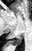

Hippocampus. MR. 32x51 px.
Posterior hippocampus = (x1=9, y1=35, x2=22, y2=45).